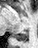
Medial temporal lobe. MR. 38x48 px.

Posterior hippocampus: bounding box bbox(16, 31, 28, 41).